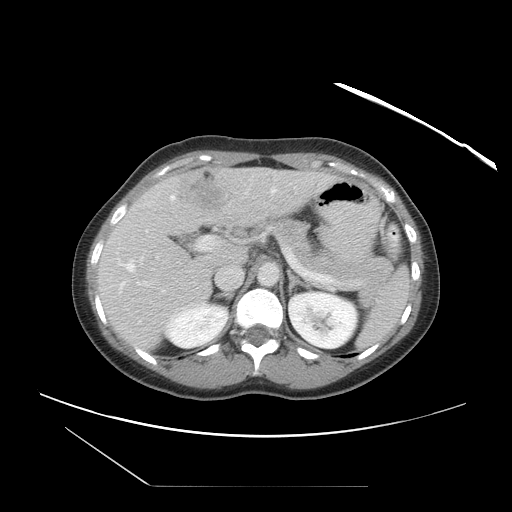
Computed tomography

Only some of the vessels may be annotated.
liver tumor: region(178, 172, 228, 212) | hepatic vessel: region(218, 268, 241, 288); region(271, 188, 275, 192); region(245, 191, 247, 194); region(162, 290, 164, 291); region(146, 230, 147, 231); region(197, 236, 215, 249); region(118, 258, 134, 271); region(203, 296, 205, 299); region(171, 195, 174, 199); region(119, 282, 124, 291); region(138, 320, 140, 323); region(138, 281, 147, 285); region(140, 258, 142, 263); region(157, 256, 158, 257)